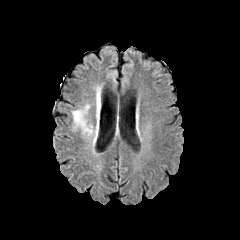
FLAIR MR.
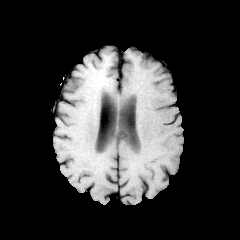
T1-weighted magnetic resonance.
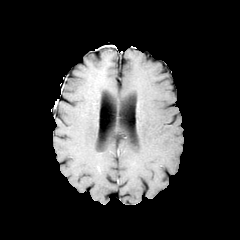
Post-contrast T1-weighted magnetic resonance.
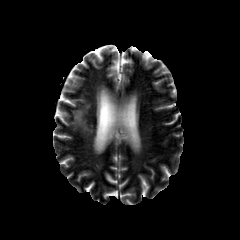
T2-weighted MR.
Head
{
  "edema": [
    "left=73, top=85, right=101, bottom=137"
  ]
}